Slice 80 of 241. Computed tomography.

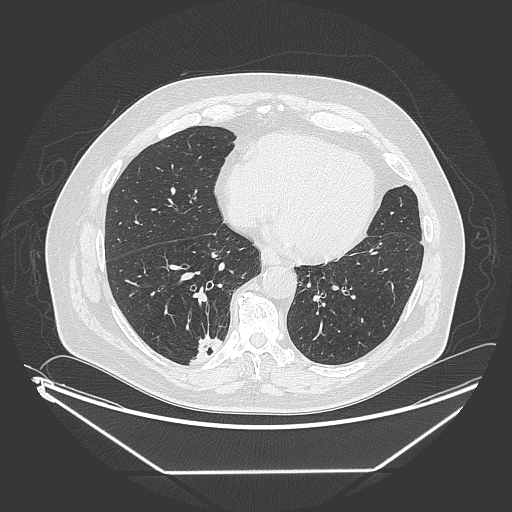

The lung tumor is located at [189,334,223,364].